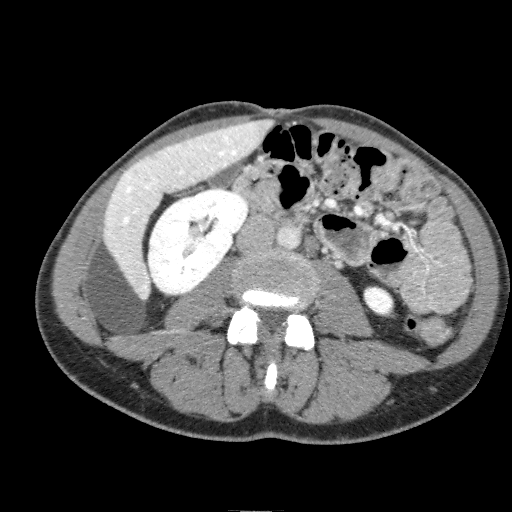 CT slice
kidney:
  - box=[148, 190, 247, 293]
  - box=[365, 288, 391, 313]
liver:
  - box=[103, 119, 273, 298]